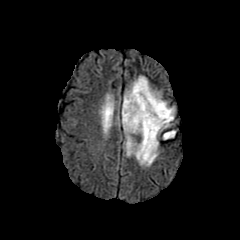
FLAIR MR.
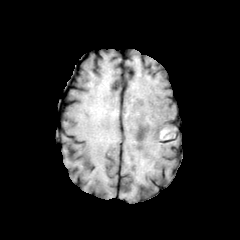
T1-weighted magnetic resonance.
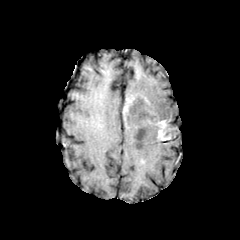
Post-contrast T1-weighted magnetic resonance.
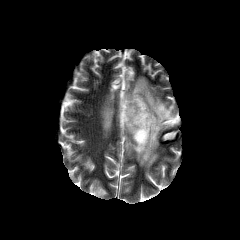
T2-weighted MR.
Head
• edema: {"x1": 122, "y1": 76, "x2": 175, "y2": 166}, {"x1": 164, "y1": 122, "x2": 175, "y2": 136}, {"x1": 103, "y1": 100, "x2": 113, "y2": 128}
• enhancing tumor: {"x1": 123, "y1": 98, "x2": 131, "y2": 114}, {"x1": 156, "y1": 120, "x2": 167, "y2": 133}
• non-enhancing tumor core: {"x1": 158, "y1": 129, "x2": 166, "y2": 140}, {"x1": 122, "y1": 94, "x2": 139, "y2": 107}, {"x1": 121, "y1": 105, "x2": 131, "y2": 127}, {"x1": 133, "y1": 108, "x2": 154, "y2": 138}